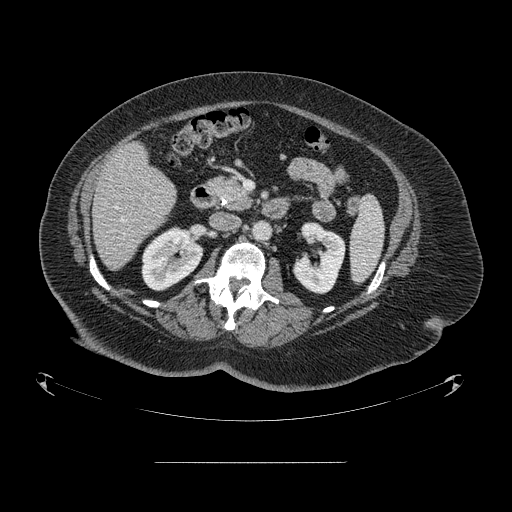
CT slice. 512x512. Abdomen.
The pancreas is located at [x1=208, y1=177, x2=251, y2=210].